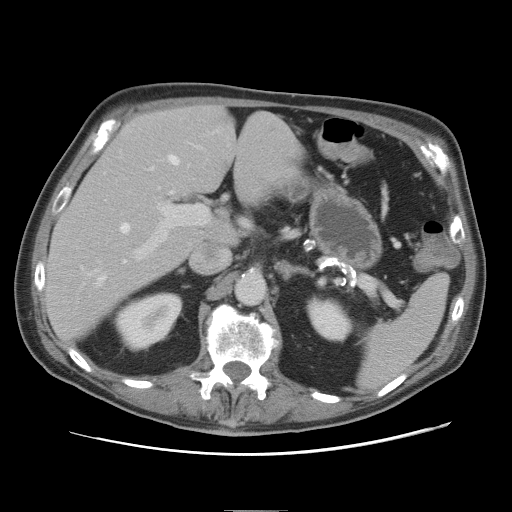 CT slice
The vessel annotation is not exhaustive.
{"hepatic_vessel": ["(left=201, top=221, right=207, bottom=224)", "(left=135, top=204, right=209, bottom=259)", "(left=97, top=276, right=104, bottom=285)", "(left=124, top=260, right=126, bottom=262)", "(left=97, top=270, right=98, bottom=272)", "(left=81, top=267, right=83, bottom=269)", "(left=150, top=167, right=153, bottom=170)", "(left=199, top=147, right=201, bottom=148)", "(left=121, top=224, right=130, bottom=232)", "(left=169, top=155, right=179, bottom=164)", "(left=170, top=191, right=173, bottom=194)", "(left=193, top=256, right=194, bottom=258)"]}